240x240
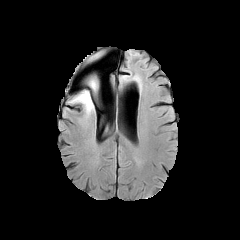
FLAIR MR image.
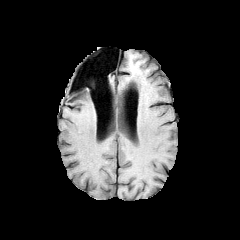
Same slice, T1-weighted MR.
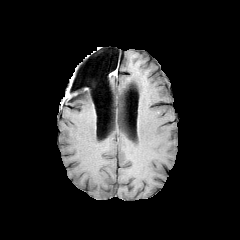
Same slice, post-contrast T1-weighted MR image.
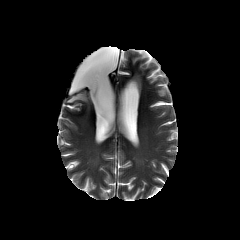
T2-weighted magnetic resonance.
The edema is bounded by (68, 80, 97, 116).